CT | Slice index 44 | Liver | Image size 512x512
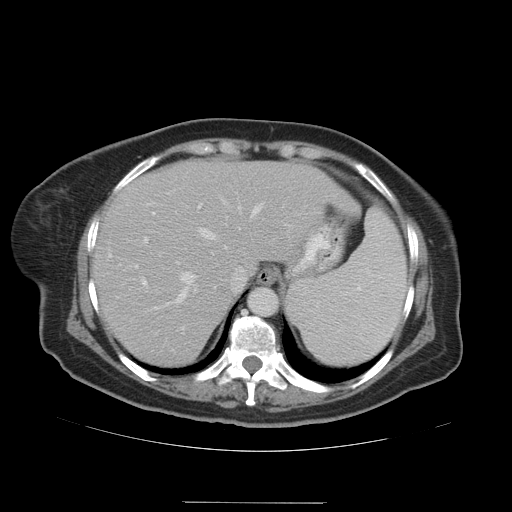 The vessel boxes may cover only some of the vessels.
{"hepatic_vessel": [{"x1": 177, "y1": 262, "x2": 179, "y2": 263}, {"x1": 261, "y1": 258, "x2": 263, "y2": 259}, {"x1": 145, "y1": 238, "x2": 147, "y2": 241}, {"x1": 274, "y1": 258, "x2": 280, "y2": 259}, {"x1": 181, "y1": 327, "x2": 183, "y2": 332}, {"x1": 252, "y1": 206, "x2": 259, "y2": 214}, {"x1": 176, "y1": 288, "x2": 187, "y2": 302}, {"x1": 136, "y1": 265, "x2": 137, "y2": 267}, {"x1": 199, "y1": 228, "x2": 213, "y2": 239}, {"x1": 153, "y1": 212, "x2": 154, "y2": 214}, {"x1": 214, "y1": 286, "x2": 215, "y2": 287}, {"x1": 182, "y1": 273, "x2": 194, "y2": 283}, {"x1": 197, "y1": 204, "x2": 201, "y2": 211}]}